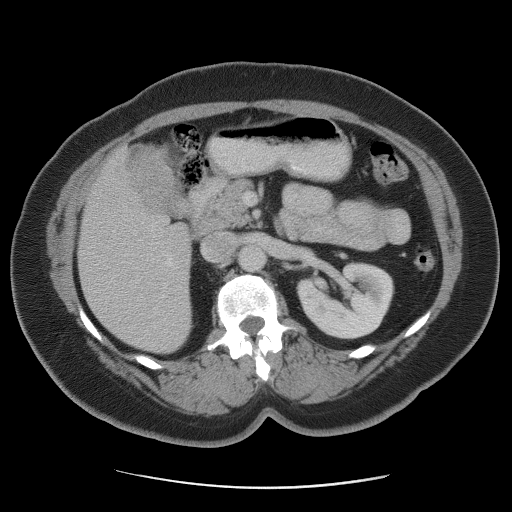
Liver. CT scan slice.
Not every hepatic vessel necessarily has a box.
The liver tumor is at box=[128, 147, 176, 211].